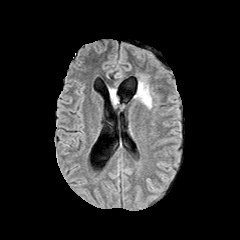
FLAIR MR.
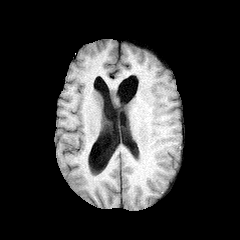
T1-weighted magnetic resonance.
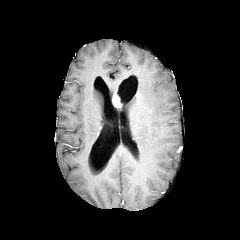
Post-contrast T1-weighted MR of the same slice.
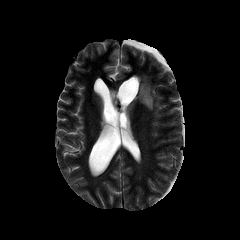
T2-weighted MRI.
Brain. 240x240.
enhancing_tumor:
  - bbox(112, 92, 120, 106)
edema:
  - bbox(134, 76, 155, 109)